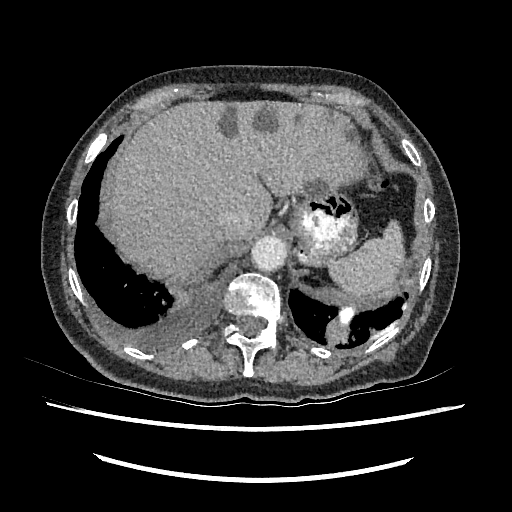 CT scan slice

4 liver lesion regions appear at <bbox>345, 129, 355, 142</bbox>, <bbox>220, 106, 238, 137</bbox>, <bbox>303, 178, 328, 196</bbox>, <bbox>253, 106, 278, 132</bbox>. The liver is bounded by <bbox>110, 102, 361, 278</bbox>.